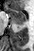

MR image

Annotated regions:
• anterior hippocampus: [8,8,26,24]